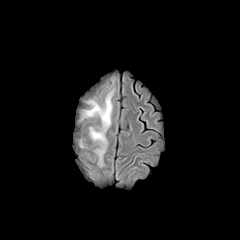
FLAIR MR image.
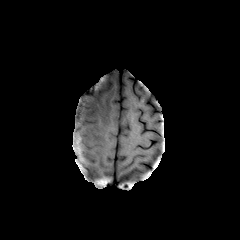
T1-weighted MRI.
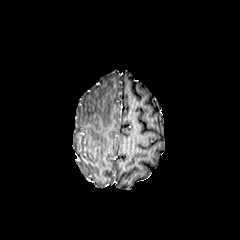
Post-contrast T1-weighted MRI of the same slice.
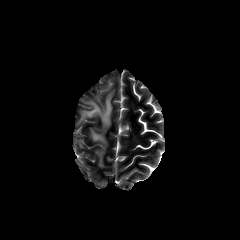
T2-weighted MRI.
Brain; 240x240 px
Edema = [x1=84, y1=90, x2=113, y2=162].